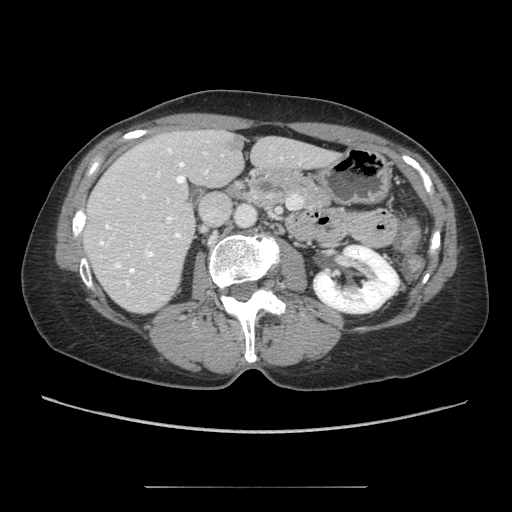
CT scan slice; 512x512

Pancreatic tumor: [257, 180, 283, 193].
Pancreas: [237, 169, 332, 212].